FLAIR MRI.
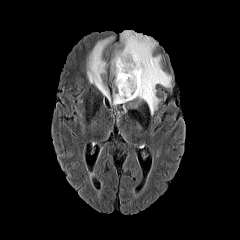
T1-weighted MR image.
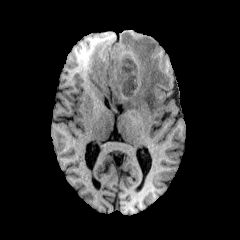
Post-contrast T1-weighted MR image.
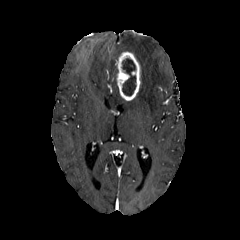
T2-weighted MR image.
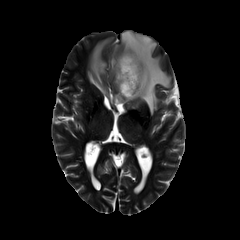
Image size 240x240.
non-enhancing tumor core: [x1=121, y1=59, x2=135, y2=74], [x1=122, y1=76, x2=135, y2=95] | enhancing tumor: [x1=113, y1=50, x2=142, y2=101] | edema: [x1=111, y1=30, x2=171, y2=115], [x1=110, y1=60, x2=116, y2=79], [x1=112, y1=91, x2=125, y2=104], [x1=87, y1=36, x2=113, y2=105]